Slice index 26. CT image.

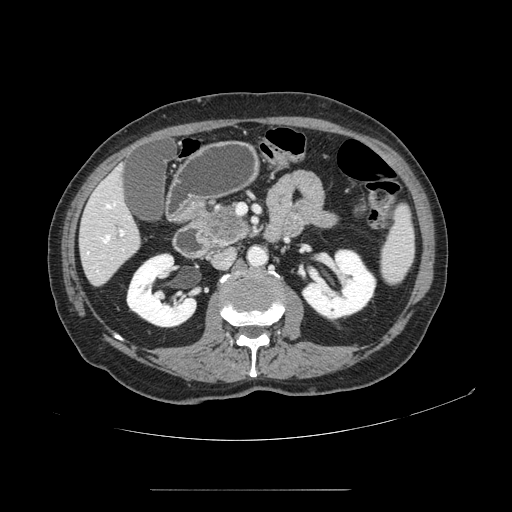 Findings:
• pancreas: 198, 204, 250, 246
• pancreatic tumor: 209, 211, 242, 238